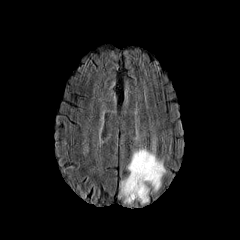
FLAIR magnetic resonance.
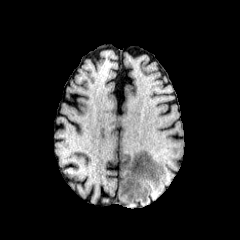
T1-weighted MR.
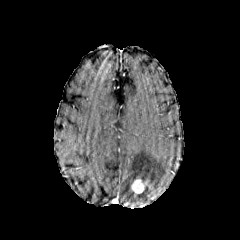
Post-contrast T1-weighted MR.
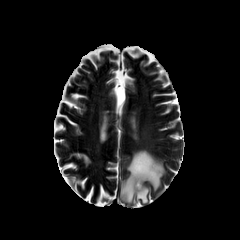
Same slice, T2-weighted MR.
Brain.
The edema is bounded by rect(118, 149, 167, 205). The enhancing tumor is bounded by rect(130, 178, 146, 194).